MR. Medial temporal lobe.

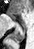
The anterior hippocampus is located at (left=14, top=15, right=15, bottom=17). The posterior hippocampus is located at (left=10, top=29, right=25, bottom=42).